CT image | Image width 344 mm | 512x512 px

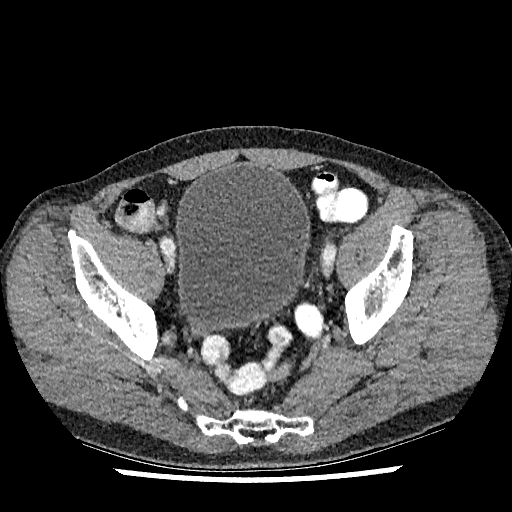
The urinary bladder is at (x1=179, y1=165, x2=308, y2=331).